MR image.
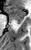 posterior_hippocampus:
  - 13 19 22 23
anterior_hippocampus:
  - 6 6 25 18